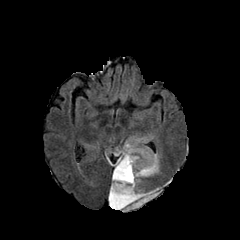
FLAIR MR image.
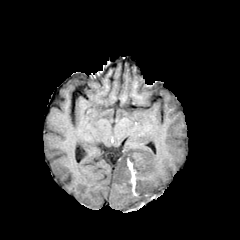
Same slice, T1-weighted magnetic resonance.
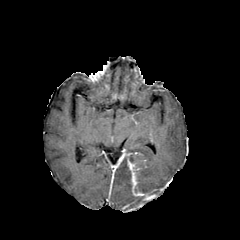
Post-contrast T1-weighted MR image.
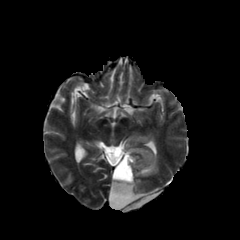
Same slice, T2-weighted MR.
2 enhancing tumor regions are bounded by left=127, top=158, right=151, bottom=199; left=112, top=149, right=131, bottom=179. 5 non-enhancing tumor core regions are located at left=127, top=154, right=141, bottom=193; left=107, top=146, right=125, bottom=164; left=147, top=188, right=161, bottom=196; left=113, top=157, right=133, bottom=193; left=121, top=196, right=149, bottom=210. 3 edema regions appear at left=109, top=178, right=133, bottom=210; left=130, top=196, right=142, bottom=204; left=122, top=142, right=158, bottom=193.